Slice 8/76 | CT scan slice

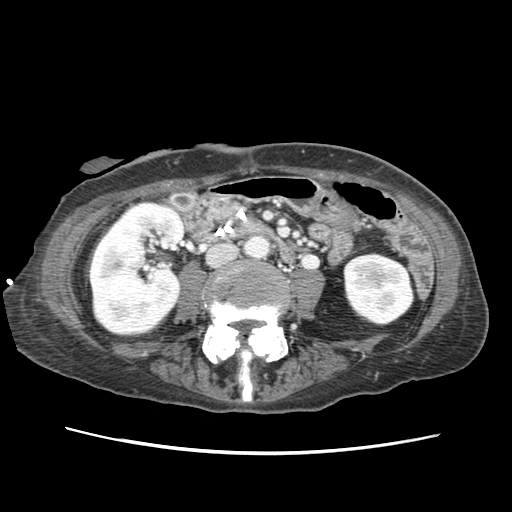

{
  "pancreas": [
    "(x1=238, y1=218, x2=264, y2=233)"
  ]
}